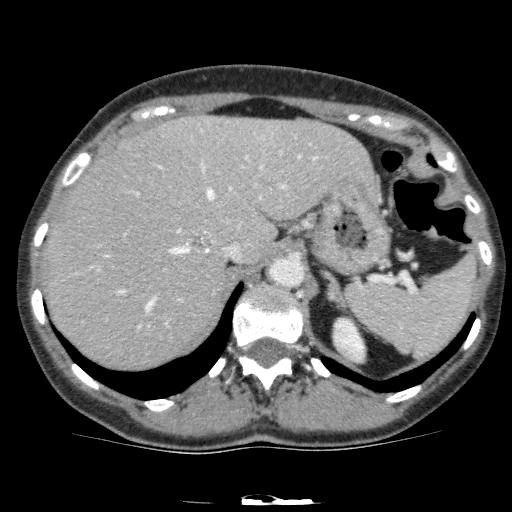 Computed tomography | Abdomen | 512x512 px

<segmentation>
  <kidney>bbox(334, 319, 363, 360)</kidney>
  <liver_lesion>bbox(183, 229, 214, 253)</liver_lesion>
  <liver>bbox(47, 116, 378, 366)</liver>
</segmentation>